240x240 px; Head
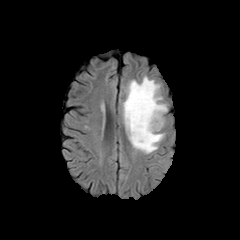
FLAIR MR image.
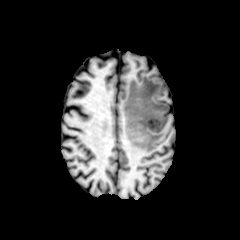
T1-weighted MR image.
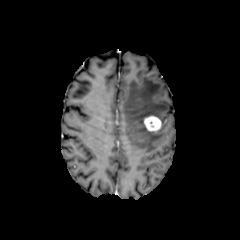
Same slice, post-contrast T1-weighted MR image.
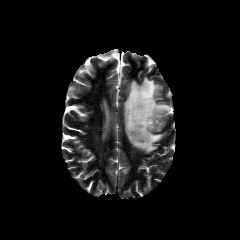
Same slice, T2-weighted MR.
• enhancing tumor: {"x1": 144, "y1": 116, "x2": 162, "y2": 131}
• edema: {"x1": 123, "y1": 76, "x2": 167, "y2": 153}